CT. Abdomen.

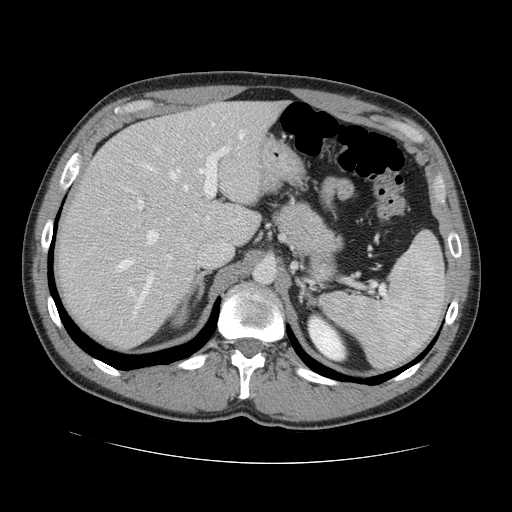 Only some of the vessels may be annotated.
Principal 15 of 29 hepatic vessel regions — left=155, top=147, right=160, bottom=155; left=168, top=255, right=171, bottom=258; left=137, top=198, right=142, bottom=209; left=146, top=231, right=157, bottom=244; left=204, top=217, right=208, bottom=223; left=198, top=147, right=227, bottom=195; left=117, top=259, right=132, bottom=269; left=127, top=271, right=153, bottom=319; left=126, top=159, right=129, bottom=161; left=238, top=130, right=243, bottom=138; left=170, top=169, right=178, bottom=180; left=184, top=185, right=186, bottom=189; left=130, top=206, right=132, bottom=209; left=120, top=185, right=136, bottom=193; left=144, top=164, right=156, bottom=171.